CT slice | Abdomen | Field of view 329 mm wide, 5.00 mm slice spacing

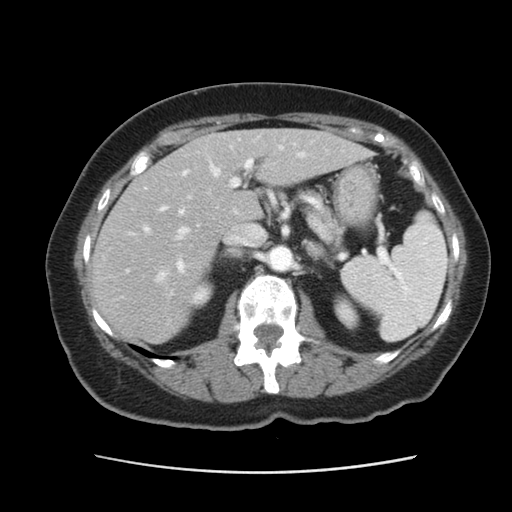 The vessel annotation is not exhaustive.
11 hepatic vessel regions are located at 179 209 184 213, 183 171 187 174, 177 228 187 239, 231 179 238 186, 157 273 165 281, 127 270 128 272, 226 224 265 245, 161 207 165 210, 246 160 252 168, 177 261 183 270, 211 165 219 175.